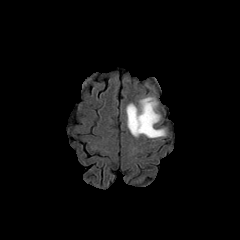
FLAIR MR.
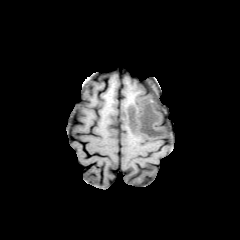
Same slice, T1-weighted magnetic resonance.
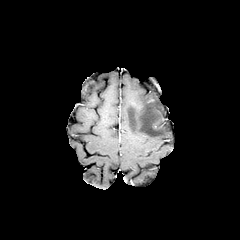
Same slice, post-contrast T1-weighted MRI.
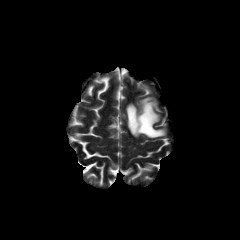
T2-weighted MR.
240x240 px.
{"edema": ["left=126, top=97, right=166, bottom=138"]}